CT slice | Field of view 500x500 mm | Abdomen

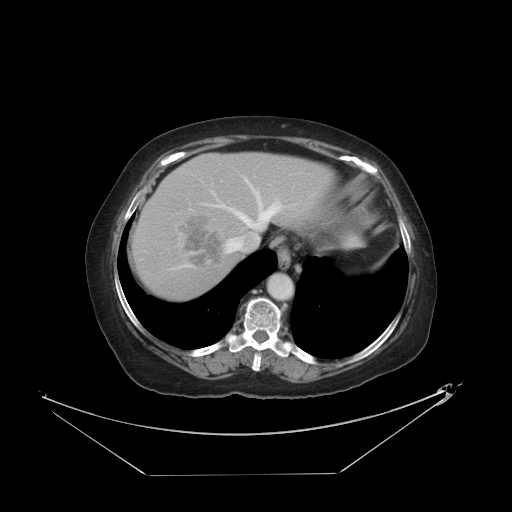
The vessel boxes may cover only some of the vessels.
Hepatic vessel at [210,178,284,253].
Liver tumor at [180,215,221,267].